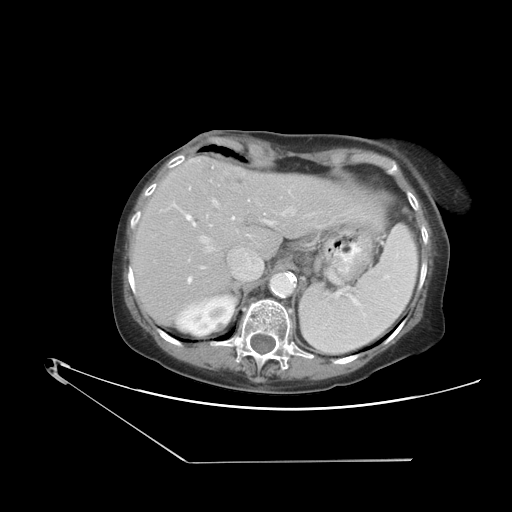

CT scan slice; Abdomen
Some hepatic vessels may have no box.
14 hepatic vessel regions are located at (181, 211, 191, 220), (247, 234, 250, 236), (187, 277, 191, 282), (161, 202, 177, 210), (281, 208, 294, 215), (231, 216, 234, 219), (209, 224, 211, 226), (228, 247, 264, 271), (288, 190, 291, 194), (265, 219, 276, 225), (212, 199, 218, 206), (192, 221, 195, 225), (201, 266, 204, 268), (199, 235, 220, 252). The liver tumor lies within (221, 167, 244, 192).